Field of view 396x396 mm. CT slice. 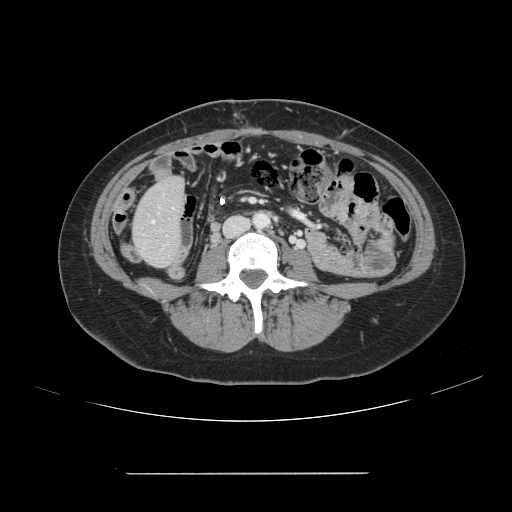 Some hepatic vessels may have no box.
The hepatic vessel is bounded by x1=152 y1=221 x2=154 y2=222.